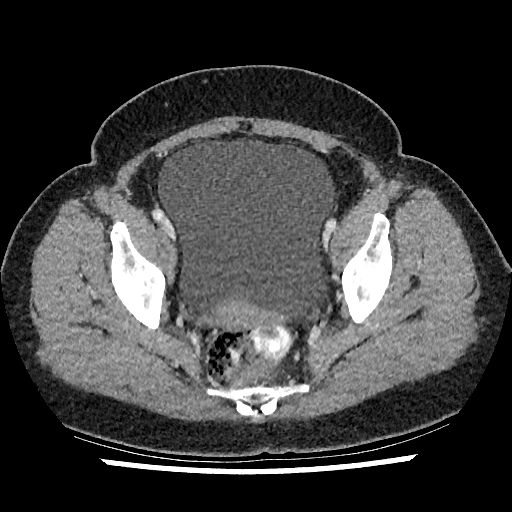
Computed tomography

Urinary bladder: (left=158, top=139, right=334, bottom=322).